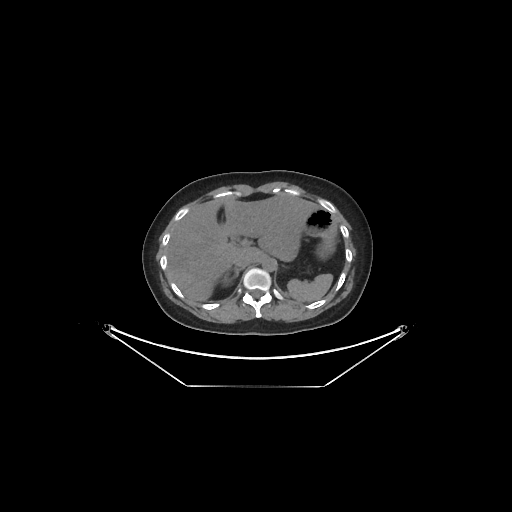

CT scan slice | Abdomen
<segmentation>
  <liver>bbox=[330, 214, 344, 237]; bbox=[165, 193, 319, 298]</liver>
</segmentation>